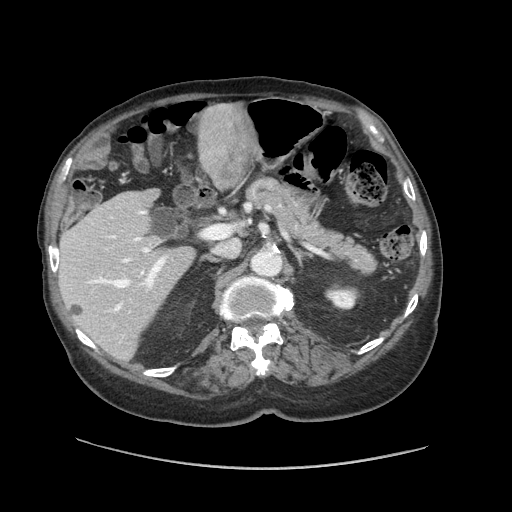
Abdomen. Computed tomography.

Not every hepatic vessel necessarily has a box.
Hepatic vessel: <box>95,278,129,287</box>, <box>147,257,165,286</box>, <box>214,240,238,252</box>, <box>202,225,231,238</box>, <box>145,249,148,250</box>, <box>141,272,142,273</box>.
Liver tumor: <box>213,138,247,183</box>.